Computed tomography | Liver 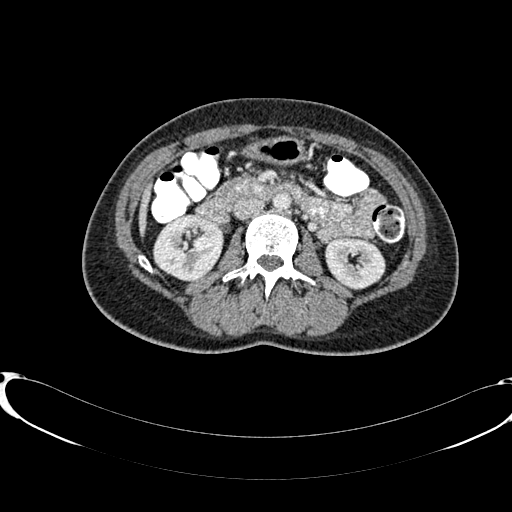 {
  "liver": [
    "[139, 190, 149, 232]"
  ],
  "kidney": [
    "[326, 240, 383, 287]",
    "[155, 216, 221, 279]"
  ]
}